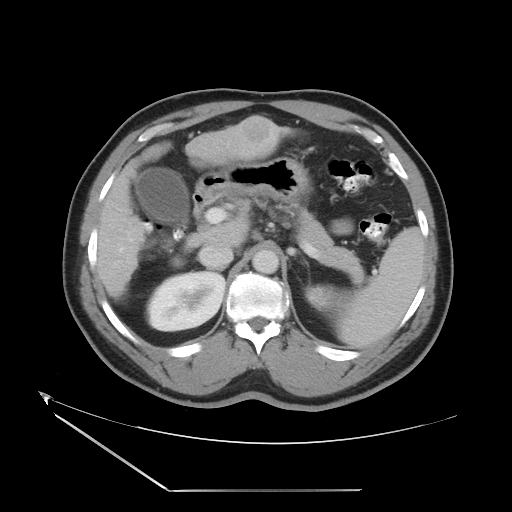
CT slice
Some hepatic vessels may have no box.
liver_tumor:
  - <bbox>242, 118, 270, 142</bbox>
hepatic_vessel:
  - <bbox>120, 248, 122, 251</bbox>
  - <bbox>127, 260, 128, 262</bbox>